Abdomen | 512x512 | CT scan slice | Image width 350 mm
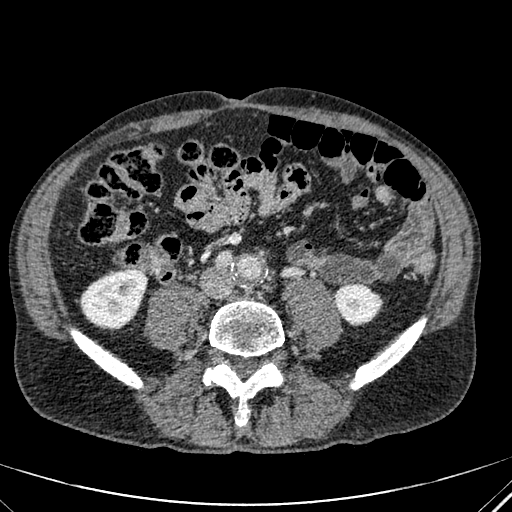

Kidney = bbox(336, 285, 380, 322); bbox(82, 270, 146, 327).